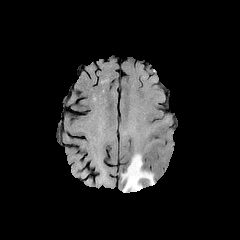
FLAIR MR.
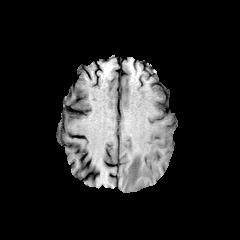
T1-weighted MR of the same slice.
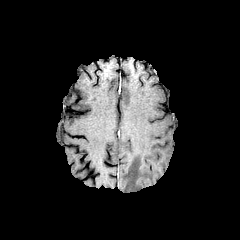
Post-contrast T1-weighted magnetic resonance.
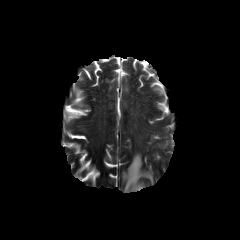
Same slice, T2-weighted MRI.
edema:
  - x1=122, y1=154, x2=154, y2=192